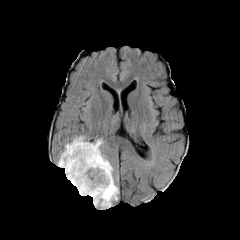
FLAIR MR.
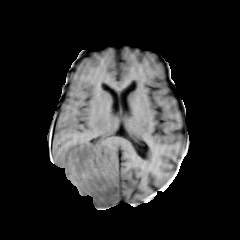
T1-weighted MR of the same slice.
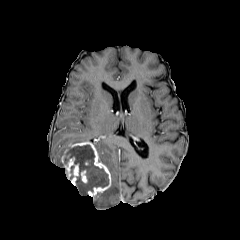
Same slice, post-contrast T1-weighted MR.
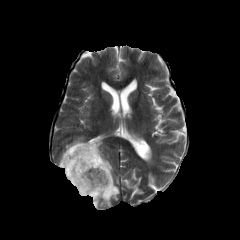
T2-weighted MR.
240x240 px, Head
2 enhancing tumor regions appear at (x1=64, y1=157, x2=87, y2=185), (x1=70, y1=142, x2=111, y2=199). 2 non-enhancing tumor core regions are located at (x1=64, y1=151, x2=94, y2=174), (x1=90, y1=174, x2=108, y2=191). 4 edema regions appear at (x1=76, y1=166, x2=107, y2=195), (x1=57, y1=152, x2=64, y2=167), (x1=93, y1=138, x2=118, y2=208), (x1=64, y1=136, x2=92, y2=159).